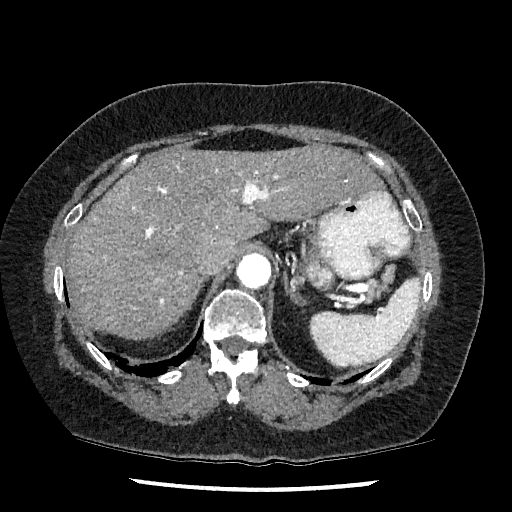
CT | Liver
The liver is located at <box>67,146,382,339</box>.